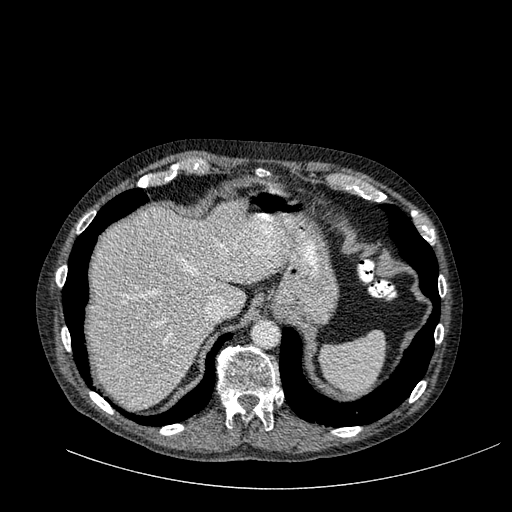 Computed tomography. Abdomen. The liver lies within <box>89,199,288,408</box>.